Liver, CT scan slice, 512x512 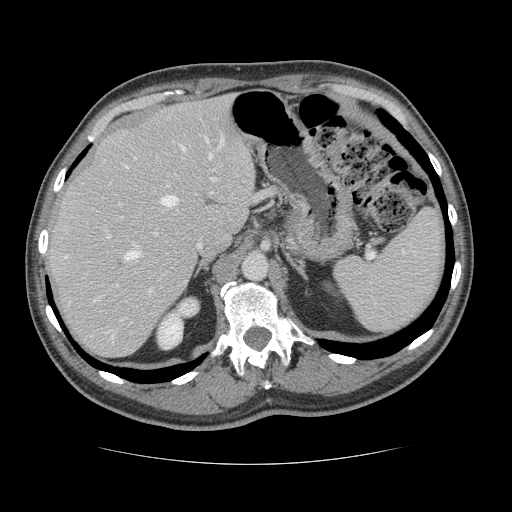
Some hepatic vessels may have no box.
{
  "partial": true,
  "hepatic_vessel": {
    "n_total": 21,
    "boxes": [
      "205, 137, 208, 142",
      "197, 243, 200, 246",
      "93, 298, 98, 301",
      "107, 234, 109, 237",
      "124, 165, 127, 167",
      "106, 330, 113, 339",
      "221, 133, 222, 138",
      "64, 255, 67, 257",
      "181, 145, 184, 150",
      "211, 178, 214, 180",
      "148, 289, 151, 292",
      "161, 195, 177, 205",
      "208, 152, 211, 158",
      "104, 229, 106, 231",
      "123, 242, 141, 259"
    ]
  }
}